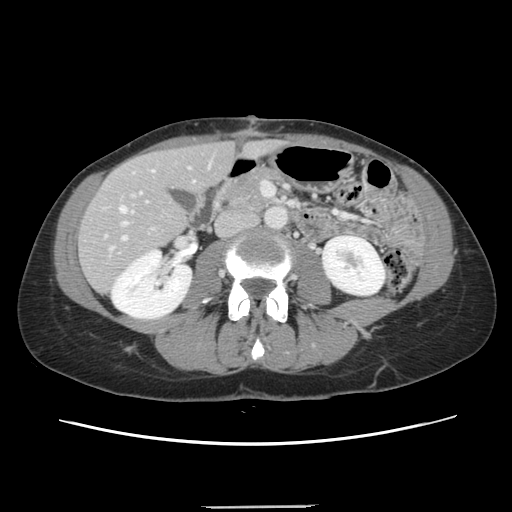
CT slice
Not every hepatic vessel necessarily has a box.
11 hepatic vessel regions are bounded by (x1=105, y1=235, x2=106, y2=237), (x1=122, y1=236, x2=126, y2=239), (x1=122, y1=221, x2=127, y2=225), (x1=130, y1=210, x2=132, y2=212), (x1=120, y1=206, x2=126, y2=212), (x1=188, y1=166, x2=190, y2=168), (x1=131, y1=195, x2=134, y2=196), (x1=151, y1=170, x2=153, y2=172), (x1=208, y1=162, x2=209, y2=166), (x1=151, y1=228, x2=154, y2=228), (x1=109, y1=247, x2=113, y2=251).